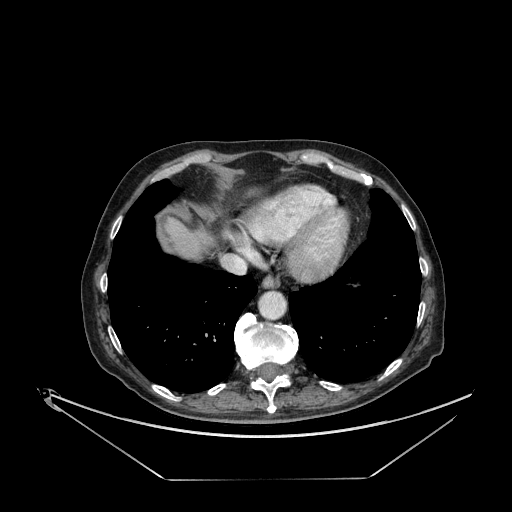 CT image
Liver — (166, 219, 210, 256).